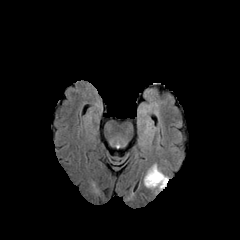
FLAIR MR image.
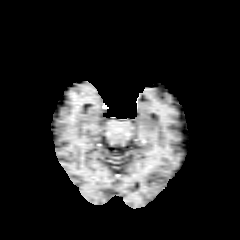
Same slice, T1-weighted MR image.
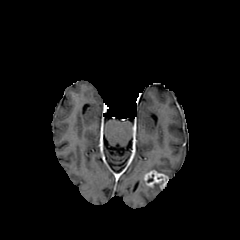
Post-contrast T1-weighted MRI of the same slice.
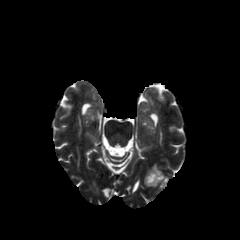
T2-weighted MR image.
Brain
Segmented structures:
* edema: (left=142, top=175, right=162, bottom=193), (left=145, top=162, right=168, bottom=177)
* enhancing tumor: (left=143, top=170, right=168, bottom=188)